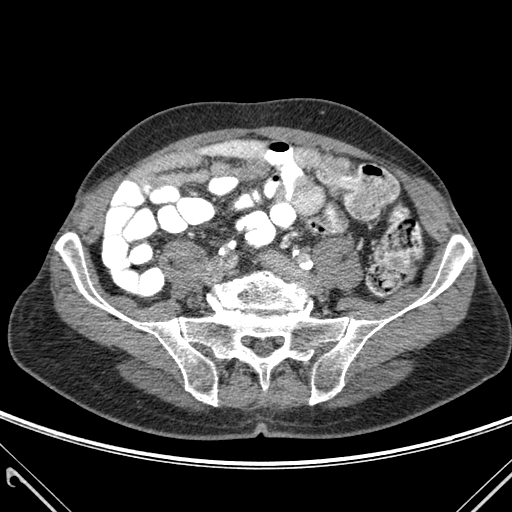

Computed tomography. Image size 512x512.

Segmented structures:
- bone: (left=55, top=233, right=471, bottom=405)